Computed tomography | Slice 181 of 908 | 512x512 px
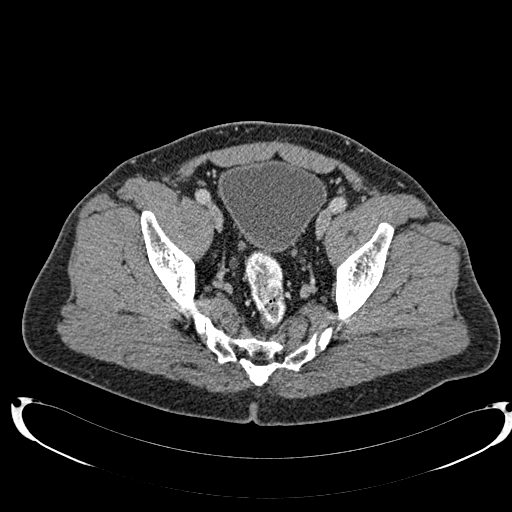
Urinary bladder = left=219, top=159, right=326, bottom=253.